FLAIR MR image.
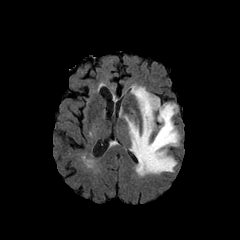
T1-weighted MR.
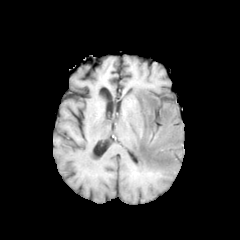
Post-contrast T1-weighted MR image.
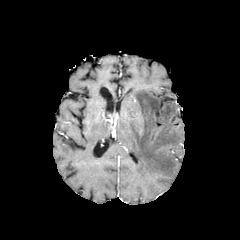
T2-weighted MR.
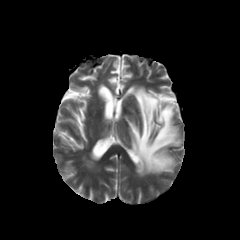
Brain; 240x240
- edema: [x1=124, y1=85, x2=181, y2=175]